FLAIR magnetic resonance.
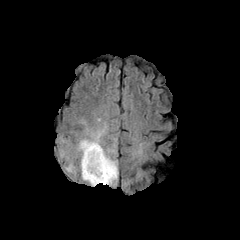
T1-weighted MRI.
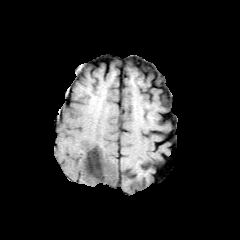
Post-contrast T1-weighted magnetic resonance.
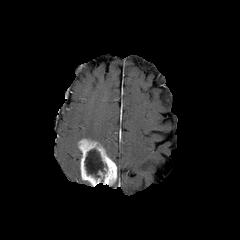
T2-weighted MR image.
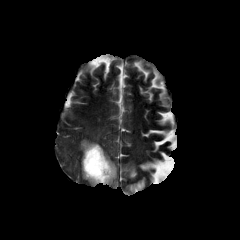
240x240 px, Brain
Annotated regions:
* non-enhancing tumor core: (84,148,107,181)
* enhancing tumor: (77,139,116,185)
* edema: (57,115,118,185)